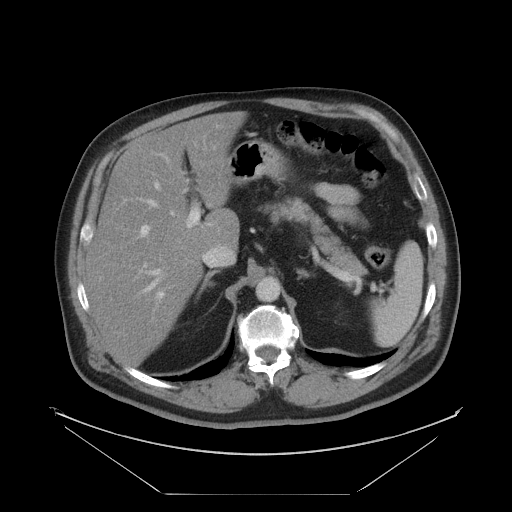

Abdomen, CT slice

pancreas: region(260, 197, 365, 274)